Brain | Image width 240 mm | 240x240 px | Slice index 47
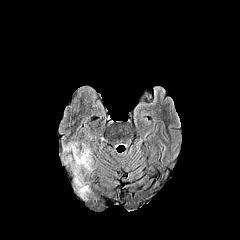
FLAIR magnetic resonance.
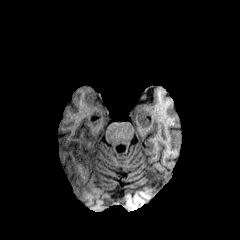
T1-weighted MR image.
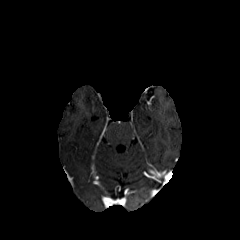
Post-contrast T1-weighted MR.
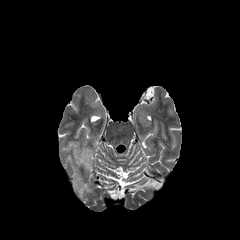
T2-weighted MRI.
edema:
  - 73,185,89,192
  - 63,142,91,185